CT scan slice.
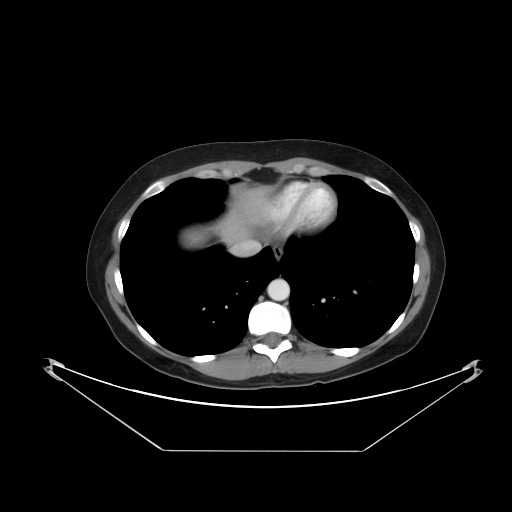

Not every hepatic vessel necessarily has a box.
Hepatic vessel: 234 241 246 251.